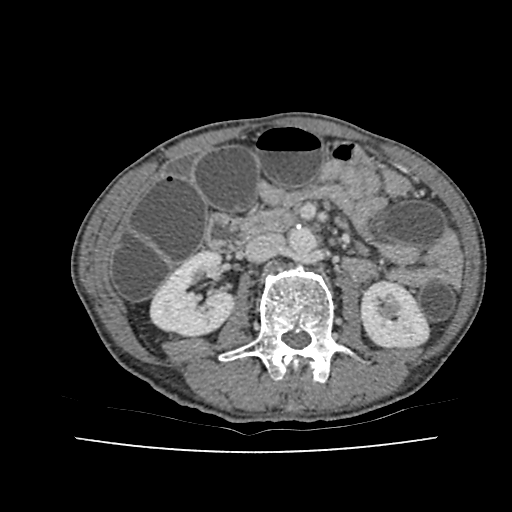

512x512 px; CT
Segmented structures:
- kidney: (362, 282, 427, 346), (151, 252, 233, 335)